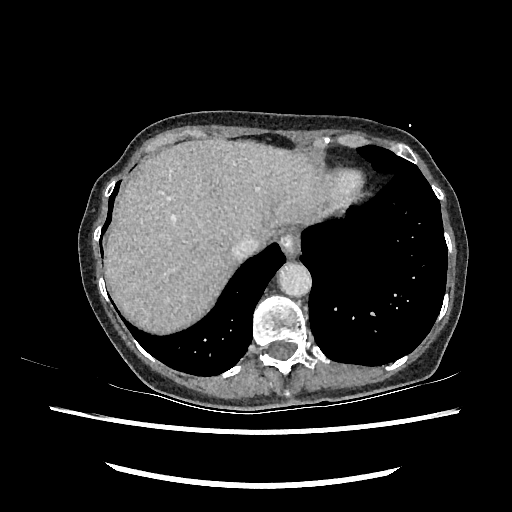
Abdomen | CT
<segmentation>
  <liver>left=107, top=139, right=335, bottom=331</liver>
</segmentation>